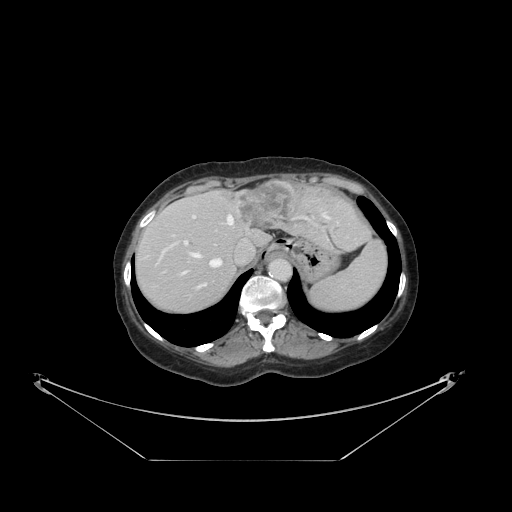

Abdomen, CT slice

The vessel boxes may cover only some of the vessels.
Hepatic vessel = l=189, t=253, r=201, b=257; l=172, t=235, r=174, b=236; l=209, t=258, r=222, b=267; l=197, t=283, r=206, b=288; l=183, t=240, r=187, b=244; l=180, t=271, r=186, b=274; l=156, t=243, r=175, b=264; l=193, t=215, r=194, b=217; l=324, t=215, r=328, b=217; l=226, t=214, r=233, b=225; l=235, t=244, r=253, b=263.
Liver tumor = l=225, t=181, r=293, b=229.